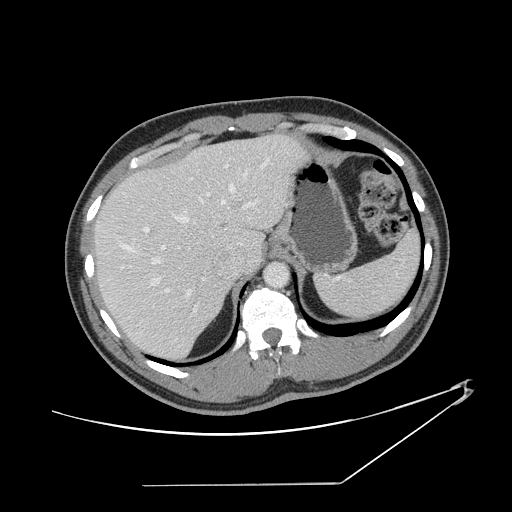 CT image. Liver.
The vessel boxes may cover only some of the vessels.
The top 15 hepatic vessel regions (of 22) appear at (left=200, top=198, right=203, bottom=202), (left=192, top=305, right=196, bottom=314), (left=186, top=290, right=190, bottom=294), (left=118, top=237, right=135, bottom=251), (left=242, top=171, right=246, bottom=178), (left=143, top=227, right=148, bottom=230), (left=224, top=165, right=228, bottom=166), (left=243, top=200, right=256, bottom=208), (left=260, top=157, right=269, bottom=168), (left=176, top=210, right=188, bottom=222), (left=229, top=184, right=233, bottom=195), (left=222, top=200, right=225, bottom=203), (left=152, top=257, right=160, bottom=263), (left=151, top=277, right=159, bottom=284), (left=119, top=266, right=122, bottom=268).